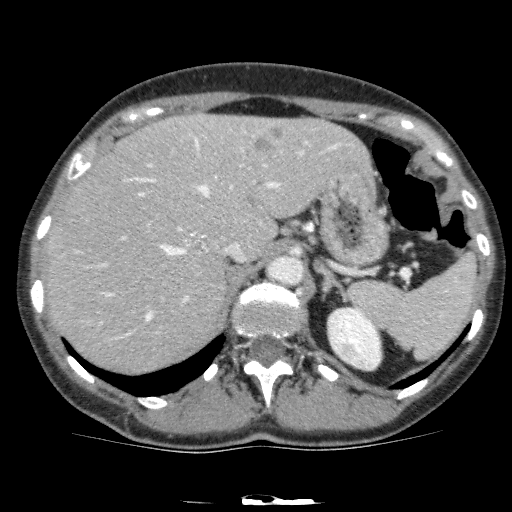
CT | Liver

3 hepatic lesion regions are bounded by 251,132,274,155; 268,125,284,139; 185,231,210,253. The kidney is at 328,308,380,369. The liver is bounded by 45,113,376,371.